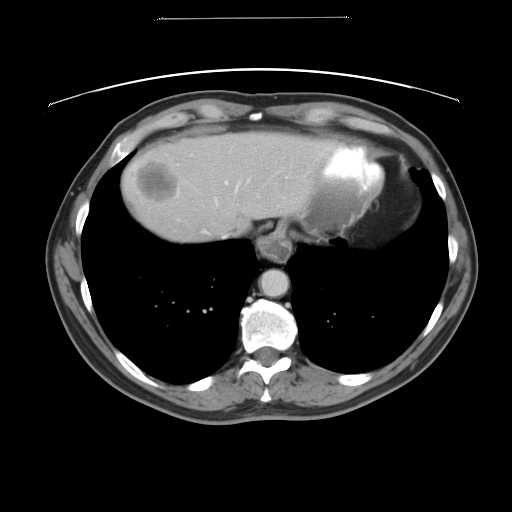

CT slice; Abdomen

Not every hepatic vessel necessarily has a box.
liver_tumor:
  - (x1=134, y1=159, x2=180, y2=203)
hepatic_vessel:
  - (x1=247, y1=179, x2=250, y2=181)
  - (x1=224, y1=234, x2=226, y2=236)
  - (x1=286, y1=176, x2=287, y2=177)
  - (x1=225, y1=181, x2=227, y2=183)
  - (x1=203, y1=230, x2=208, y2=233)